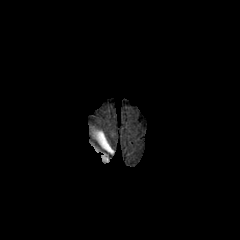
FLAIR MRI.
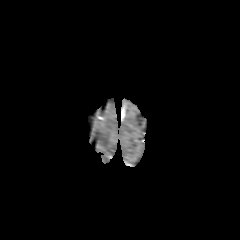
T1-weighted MR image of the same slice.
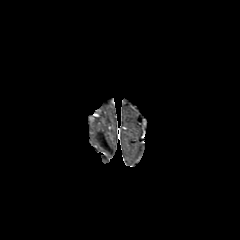
Post-contrast T1-weighted MR.
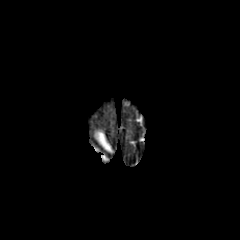
T2-weighted magnetic resonance of the same slice.
Head
edema:
  - (left=95, top=131, right=113, bottom=153)